Slice index 97
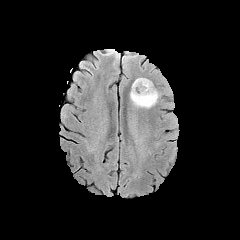
FLAIR MR image.
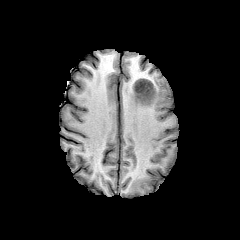
T1-weighted MR of the same slice.
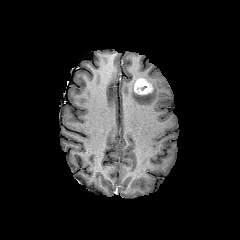
Post-contrast T1-weighted magnetic resonance of the same slice.
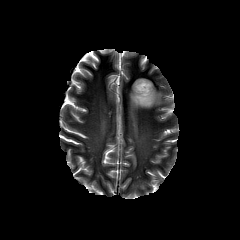
T2-weighted magnetic resonance of the same slice.
The enhancing tumor is located at x1=134 y1=78 x2=152 y2=94. The edema appears at x1=130 y1=78 x2=160 y2=108.